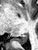
MRI | Image size 38x50
<segmentation>
  <posterior_hippocampus>left=13, top=34, right=28, bottom=44</posterior_hippocampus>
</segmentation>